CT image 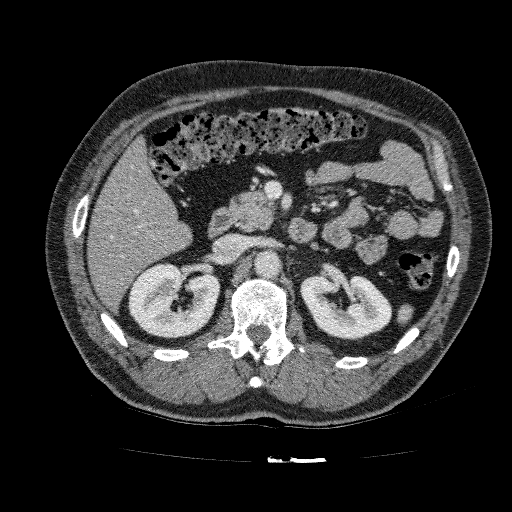 - liver: bbox=[87, 136, 191, 311]
- kidney: bbox=[129, 264, 219, 336]; bbox=[301, 276, 391, 338]